Slice 62/155 | Image width 240 mm | Brain
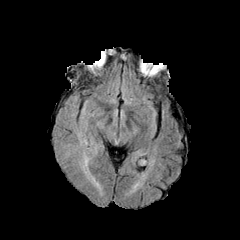
FLAIR magnetic resonance.
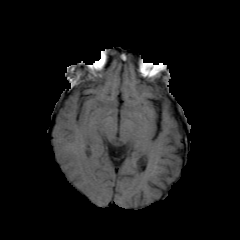
T1-weighted MR of the same slice.
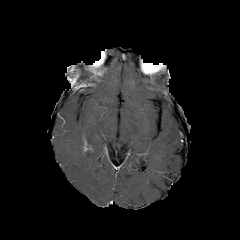
Post-contrast T1-weighted magnetic resonance of the same slice.
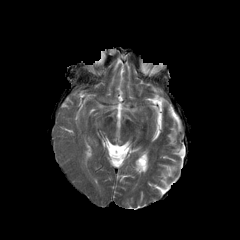
T2-weighted MR of the same slice.
Annotated regions:
• edema: left=78, top=135, right=93, bottom=147; left=80, top=145, right=100, bottom=187